Slice index 27; Computed tomography; Image size 512x512 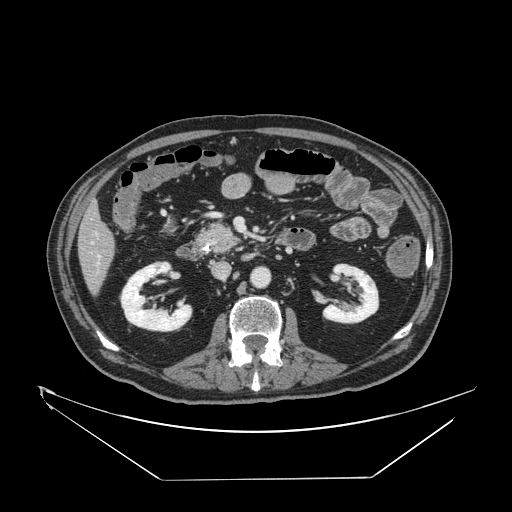
Annotated regions:
- pancreatic tumor: (202, 227, 235, 253)
- pancreas: (190, 219, 243, 260)